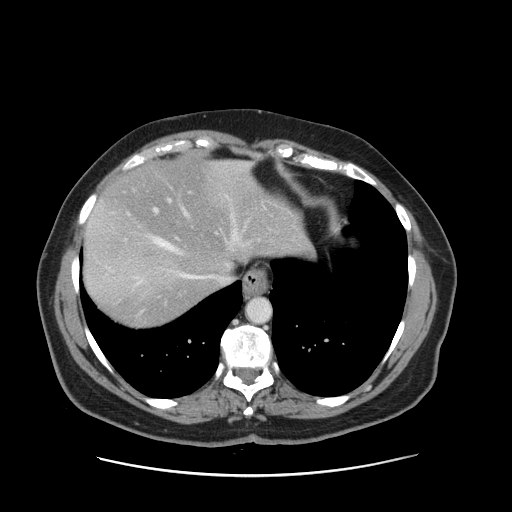

CT, Abdomen
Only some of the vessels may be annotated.
hepatic_vessel:
  - x1=232, y1=226, x2=237, y2=241
  - x1=186, y1=275, x2=192, y2=277
  - x1=169, y1=199, x2=171, y2=201
  - x1=154, y1=208, x2=157, y2=212
  - x1=242, y1=163, x2=249, y2=166